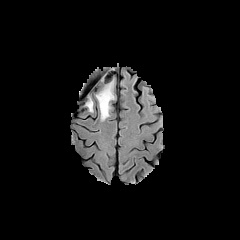
FLAIR MR.
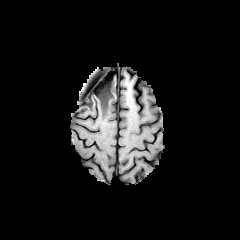
Same slice, T1-weighted MR image.
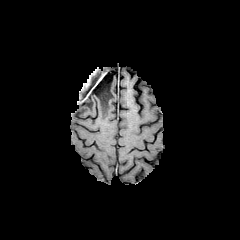
Post-contrast T1-weighted magnetic resonance of the same slice.
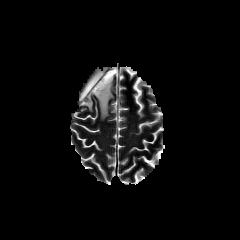
T2-weighted magnetic resonance.
Image size 240x240
Findings:
• edema: (86,80,114,121)
• non-enhancing tumor core: (100,104,108,117), (84,80,111,106)